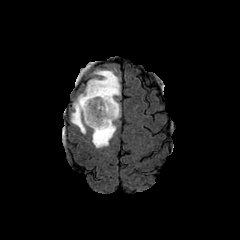
FLAIR MR image.
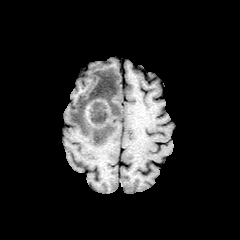
T1-weighted MRI of the same slice.
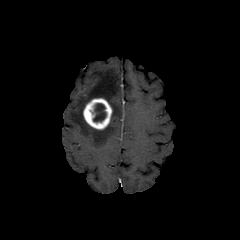
Same slice, post-contrast T1-weighted MR image.
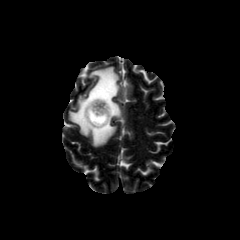
Same slice, T2-weighted MRI.
Head, 240x240
Findings:
* enhancing tumor: left=83, top=98, right=112, bottom=130
* edema: left=69, top=66, right=121, bottom=148
* non-enhancing tumor core: left=94, top=103, right=105, bottom=121